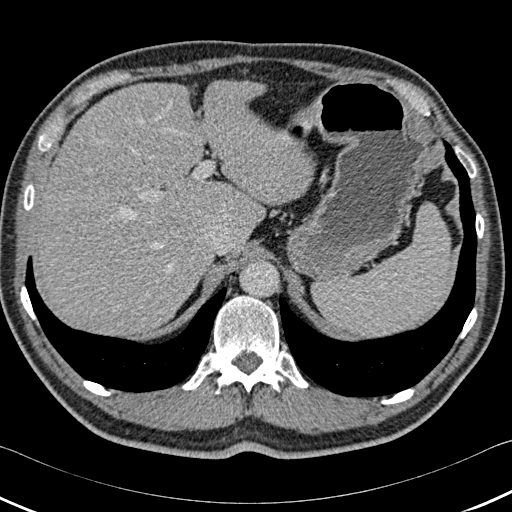

Liver, CT scan slice, Image size 512x512

Liver at <box>41,80,311,335</box>.
Bone at <box>476,214,484,238</box>, <box>20,286,35,319</box>, <box>182,296,307,393</box>, <box>455,146,476,177</box>, <box>38,133,52,151</box>, <box>460,308,476,338</box>, <box>24,184,34,210</box>, <box>83,381,110,395</box>, <box>381,389,413,404</box>.
Lung at <box>25,256,226,392</box>, <box>279,139,477,397</box>.